Field of view 363 mm wide, 5.00 mm slice spacing | 512x512 | CT image
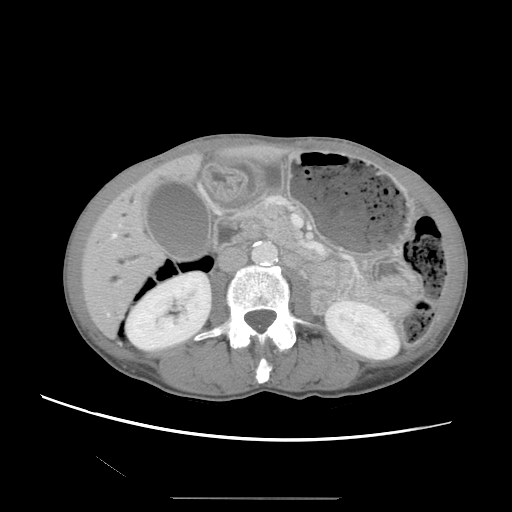
Segmented structures:
* pancreas: 245,203,299,249